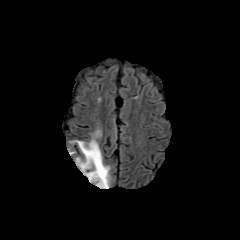
FLAIR magnetic resonance.
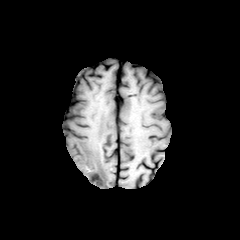
T1-weighted MR.
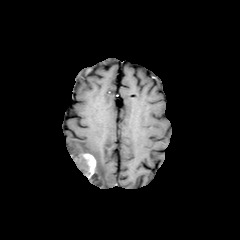
Post-contrast T1-weighted MR of the same slice.
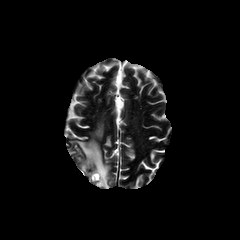
T2-weighted magnetic resonance.
Brain
The enhancing tumor appears at (83,153,95,178). The edema is at (69,139,112,187).